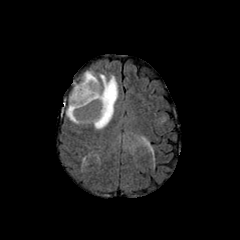
FLAIR MR.
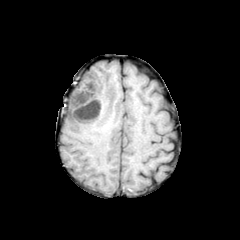
T1-weighted MR.
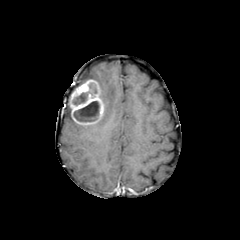
Same slice, post-contrast T1-weighted magnetic resonance.
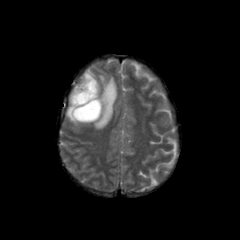
Same slice, T2-weighted magnetic resonance.
{"edema": ["(left=73, top=71, right=117, bottom=129)", "(left=66, top=108, right=79, bottom=124)"], "non-enhancing_tumor_core": ["(left=73, top=82, right=96, bottom=104)", "(left=73, top=101, right=99, bottom=122)"], "enhancing_tumor": ["(left=69, top=80, right=103, bottom=123)"]}